Slice 49 of 155
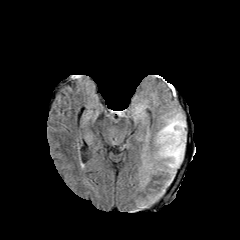
FLAIR MR.
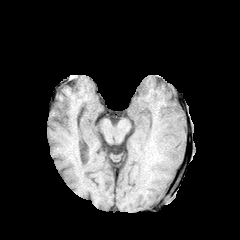
T1-weighted magnetic resonance of the same slice.
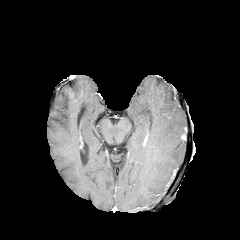
Post-contrast T1-weighted MRI.
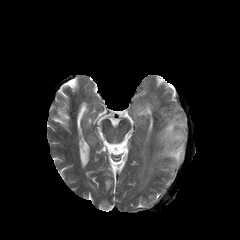
T2-weighted magnetic resonance of the same slice.
<segmentation>
  <edema>x1=162 y1=117 x2=185 y2=179</edema>
</segmentation>